Brain
FLAIR MRI.
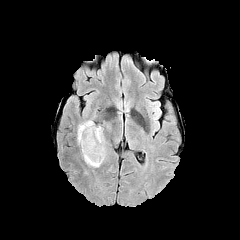
T1-weighted MR image.
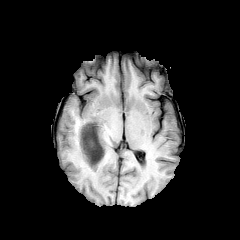
Post-contrast T1-weighted MR.
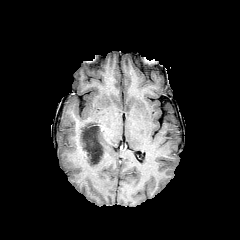
T2-weighted MR.
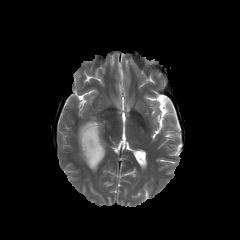
Findings:
- edema: l=77, t=119, r=93, b=150; l=81, t=124, r=106, b=167; l=150, t=102, r=159, b=113
- non-enhancing tumor core: l=81, t=123, r=103, b=163